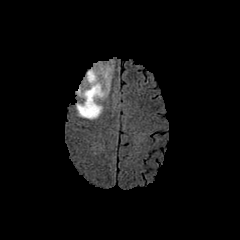
FLAIR MRI.
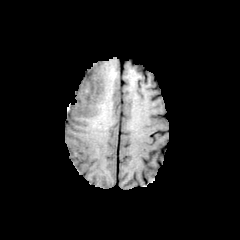
Same slice, T1-weighted MR.
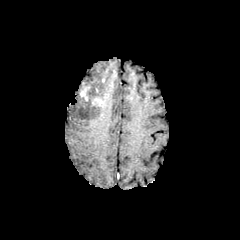
Post-contrast T1-weighted MR.
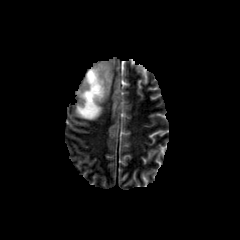
T2-weighted MR of the same slice.
240x240 | Head
Edema = <bbox>75, 67, 110, 119</bbox>.